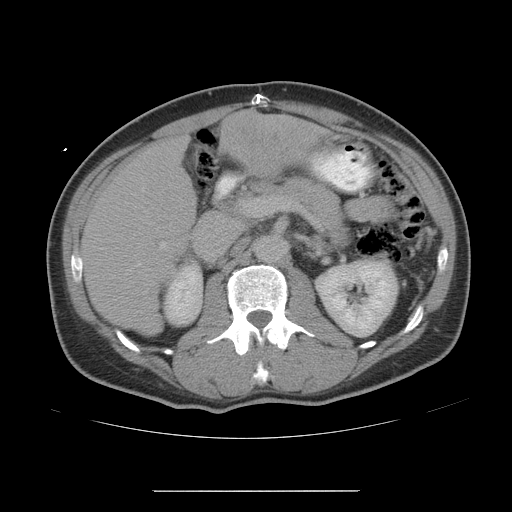 Computed tomography, Liver

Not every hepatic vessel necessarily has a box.
hepatic_vessel:
  - [x1=136, y1=263, x2=140, y2=266]
  - [x1=160, y1=242, x2=167, y2=249]
liver_tumor:
  - [x1=222, y1=111, x2=327, y2=174]